Abdomen; Computed tomography

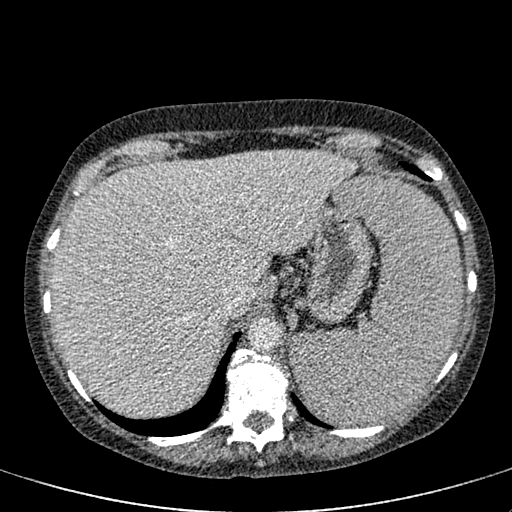

Annotated regions:
- liver: <bbox>53, 152, 357, 414</bbox>